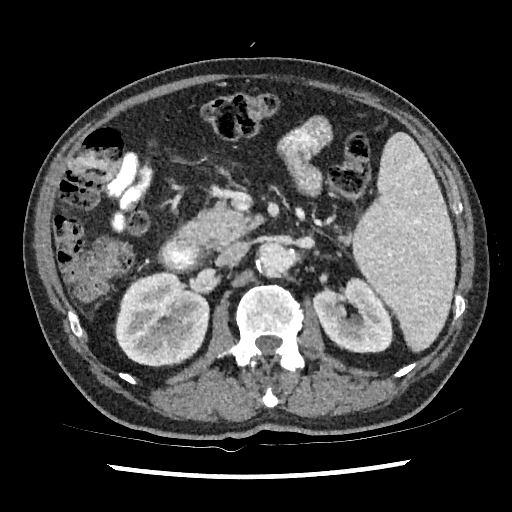

Image size 512x512; Computed tomography; Abdomen
kidney:
  - (left=116, top=273, right=208, bottom=365)
  - (left=313, top=279, right=391, bottom=352)